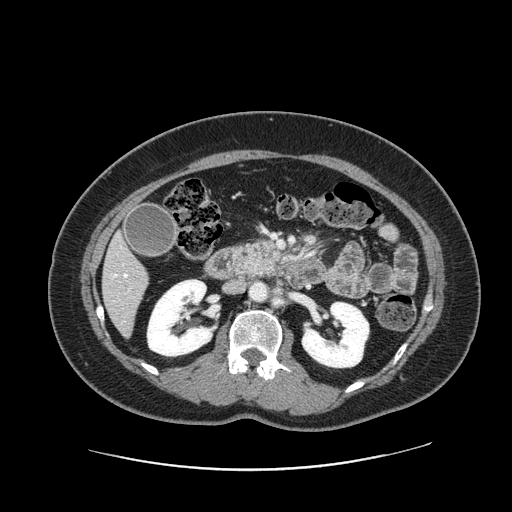

Abdomen; CT scan slice

Segmented structures:
- pancreas: (x1=234, y1=242, x2=279, y2=276)